FLAIR MR.
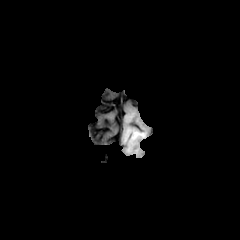
T1-weighted MR image.
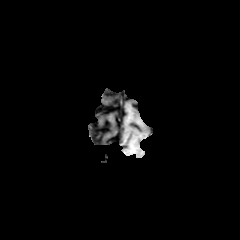
Post-contrast T1-weighted MRI.
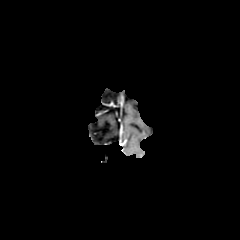
T2-weighted MRI.
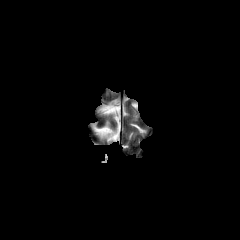
Head
Segmented structures:
- edema: (left=130, top=129, right=144, bottom=141)